Computed tomography | Slice 43 of 114 | Liver
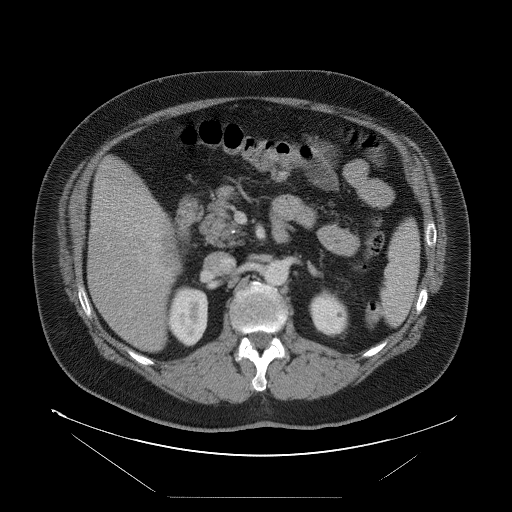

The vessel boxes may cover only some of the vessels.
liver_tumor:
  - (163,233,176,264)
hepatic_vessel:
  - (138,256,144,258)
  - (122,228,124,230)
  - (153,232,161,237)
  - (168,268,171,273)
  - (132,287,136,292)
  - (151,258,154,260)
  - (123,242,125,244)
  - (153,218,155,219)
  - (142,220,146,225)
  - (156,227,158,229)
  - (117,225,118,226)
  - (128,233,131,236)